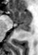

MR image, Hippocampus
* posterior hippocampus: box(19, 25, 30, 31)
* anterior hippocampus: box(11, 10, 31, 24)